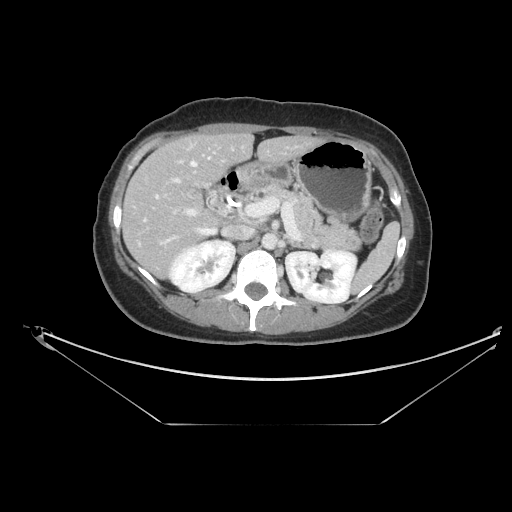

CT scan slice
The pancreas lies within [257,185,360,252].